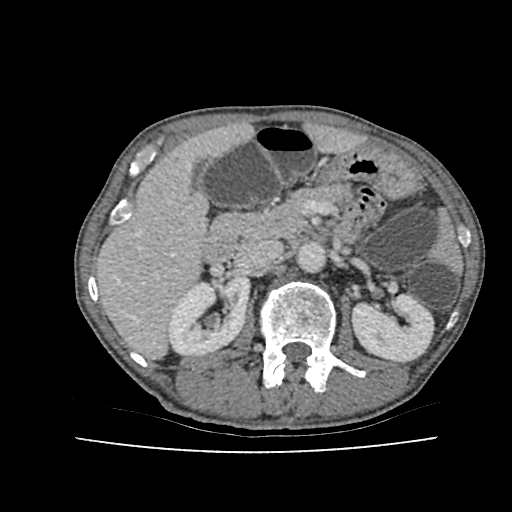 CT slice
kidney: (352, 295, 432, 360), (169, 277, 249, 354) | liver: (307, 126, 359, 150), (98, 126, 250, 355)